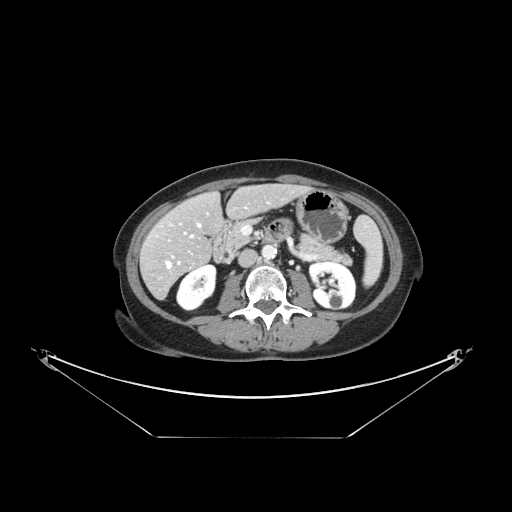

Computed tomography
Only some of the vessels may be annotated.
hepatic vessel: x1=198 y1=224 x2=200 y2=226